FLAIR magnetic resonance.
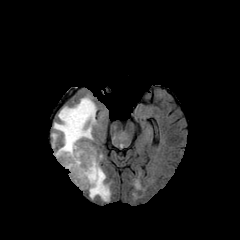
T1-weighted magnetic resonance.
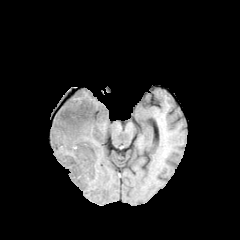
Post-contrast T1-weighted MR.
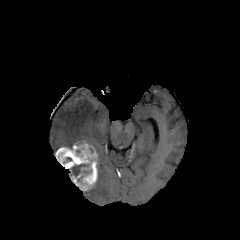
T2-weighted magnetic resonance.
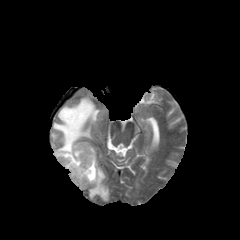
Image size 240x240
<segmentation>
  <edema>x1=51 y1=95 x2=98 y2=148, x1=88 y1=161 x2=110 y2=201</edema>
  <enhancing_tumor>x1=55 y1=141 x2=97 y2=190</enhancing_tumor>
  <non-enhancing_tumor_core>x1=72 y1=164 x2=85 y2=176</non-enhancing_tumor_core>
</segmentation>